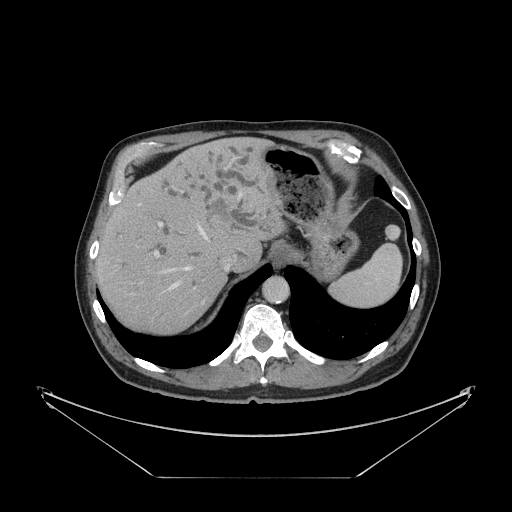 Abdomen | 512x512 | CT slice
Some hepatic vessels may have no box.
hepatic vessel: 155, 252, 158, 256; 137, 204, 140, 205; 158, 223, 161, 225; 180, 267, 189, 270; 238, 193, 241, 199; 225, 265, 228, 269; 161, 269, 172, 272; 198, 228, 206, 238; 170, 283, 177, 288 | liver tumor: 207, 199, 237, 225